FLAIR MR image.
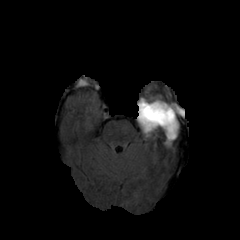
T1-weighted MR.
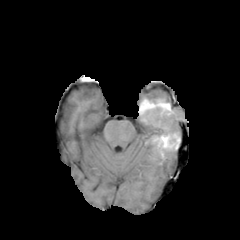
Post-contrast T1-weighted MR image.
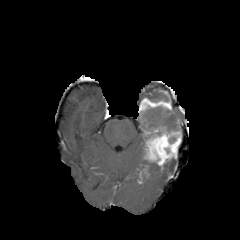
T2-weighted magnetic resonance.
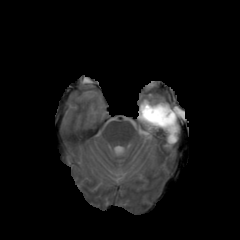
Head.
Findings:
* edema: <bbox>138, 104, 184, 138</bbox>
* enhancing tumor: <bbox>139, 98, 171, 118</bbox>, <bbox>147, 130, 178, 157</bbox>
* non-enhancing tumor core: <bbox>170, 131, 180, 143</bbox>, <bbox>147, 147, 164, 164</bbox>, <bbox>138, 105, 174, 123</bbox>